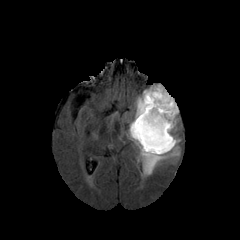
FLAIR magnetic resonance.
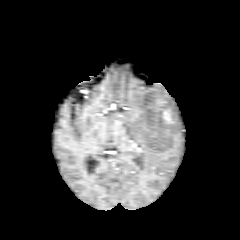
T1-weighted MR of the same slice.
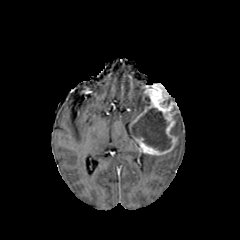
Post-contrast T1-weighted MRI of the same slice.
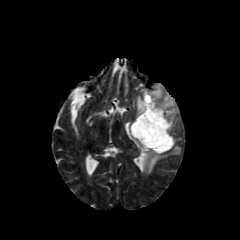
Same slice, T2-weighted MR image.
240x240 px
Edema: bounding box [139, 144, 180, 175], [133, 94, 142, 120].
Non-enhancing tumor core: bounding box [129, 108, 170, 150], [140, 96, 150, 112].
Enhancing tumor: bounding box [129, 84, 178, 156].